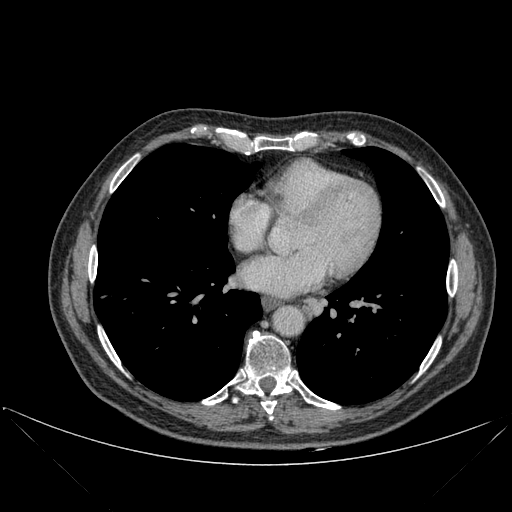
Computed tomography. Image size 512x512. 2 lung regions are bounded by x1=93, y1=144, x2=262, y2=400; x1=296, y1=147, x2=449, y2=404. 10 bone regions appear at x1=254, y1=137, x2=293, y2=151; x1=202, y1=377, x2=238, y2=404; x1=88, y1=245, x2=97, y2=281; x1=110, y1=159, x2=131, y2=192; x1=261, y1=401, x2=276, y2=414; x1=446, y1=260, x2=457, y2=296; x1=428, y1=176, x2=444, y2=206; x1=240, y1=331, x2=340, y2=409; x1=419, y1=339, x2=441, y2=374; x1=98, y1=326, x2=122, y2=370.